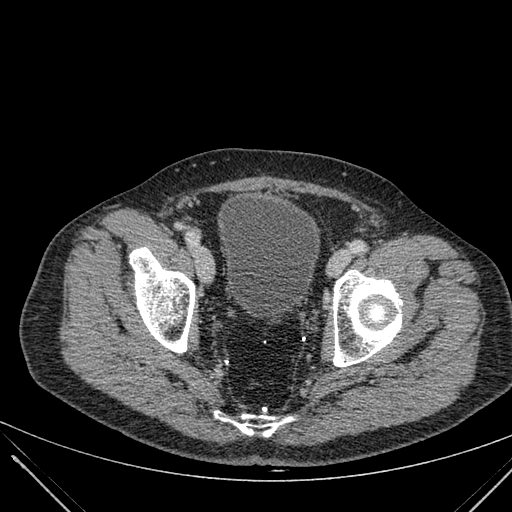
Computed tomography. Pelvis. Image size 512x512.
Urinary bladder: bounding box l=217, t=197, r=319, b=313.